CT slice; Slice index 590 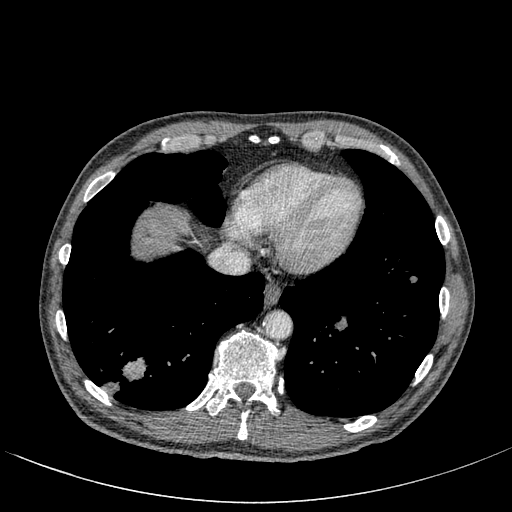

Liver — region(139, 212, 175, 249).